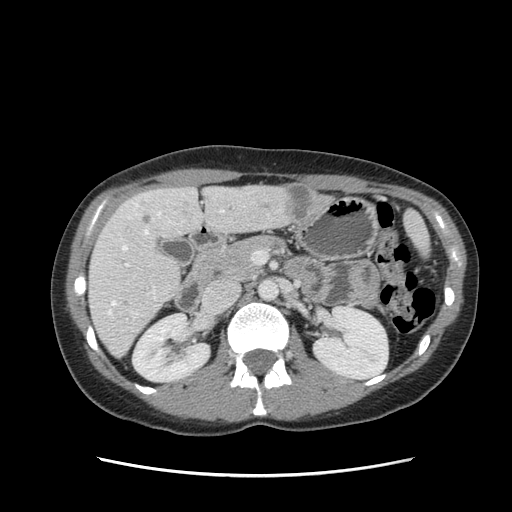
512x512. CT.

pancreas: 195 236 281 282